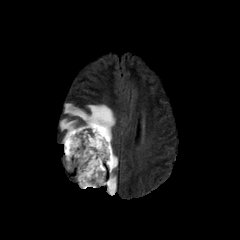
FLAIR MR.
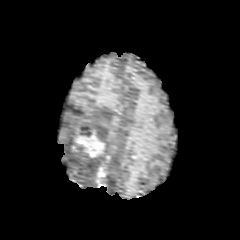
T1-weighted magnetic resonance.
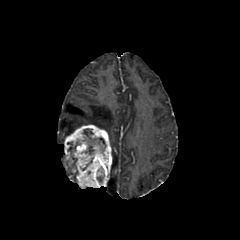
Post-contrast T1-weighted MR of the same slice.
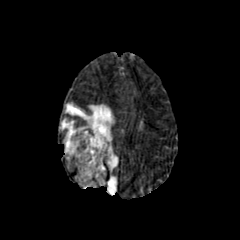
T2-weighted MR image of the same slice.
Image size 240x240 | Head
{"enhancing_tumor": ["<box>62,123,112,188</box>"], "edema": ["<box>60,118,77,135</box>", "<box>64,103,115,141</box>", "<box>107,151,117,195</box>"]}